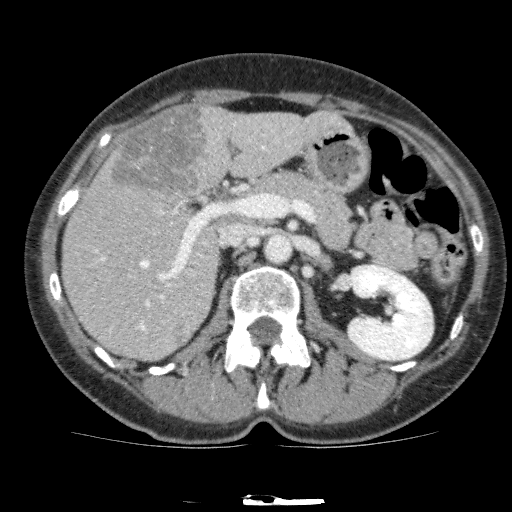

Abdomen | CT scan slice | 512x512

The kidney is at <box>348,265,432,359</box>. The liver lies within <box>62,106,353,361</box>. 2 liver lesion regions are bounded by <box>172,322,186,347</box>, <box>108,106,210,198</box>.